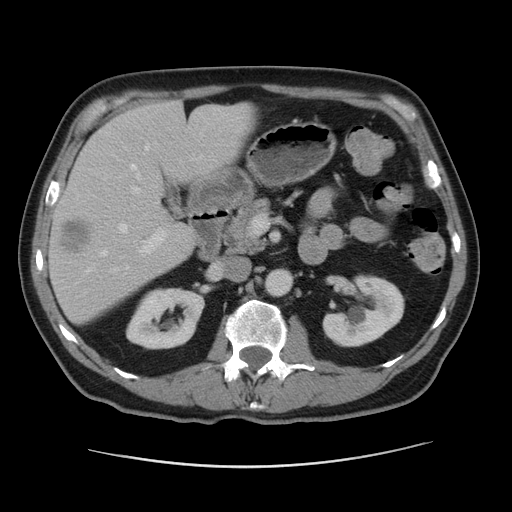
CT; Image size 512x512; Abdomen
<segmentation>
  <liver_lesion>59 220 90 253</liver_lesion>
  <kidney>323 275 403 346, 128 286 203 347</kidney>
  <liver>48 103 252 321</liver>
</segmentation>